512x512; CT image; Slice index 53
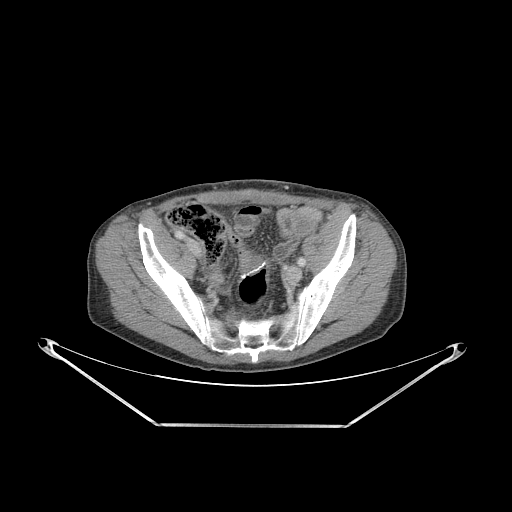 Bone at left=138, top=214, right=355, bottom=361.